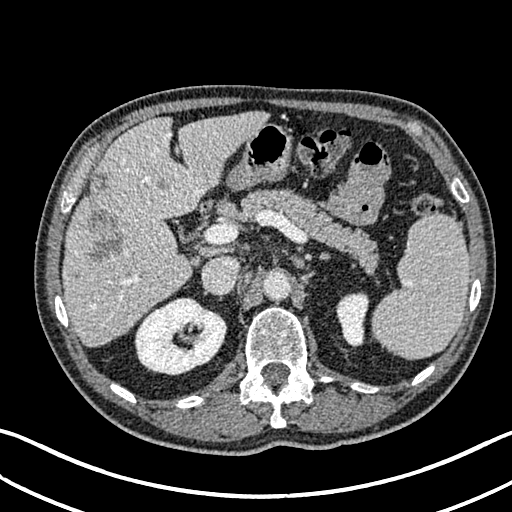 CT image
Findings:
• focal liver lesion: rect(91, 173, 107, 192); rect(159, 179, 171, 189); rect(86, 209, 122, 262)
• kidney: rect(136, 299, 225, 374); rect(337, 295, 367, 345)
• liver: rect(63, 111, 267, 345)